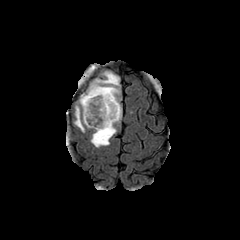
FLAIR MRI.
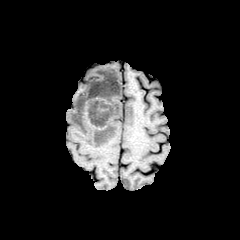
T1-weighted MR.
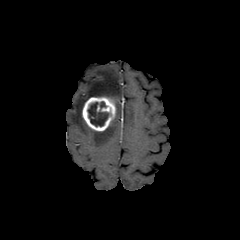
Same slice, post-contrast T1-weighted MR image.
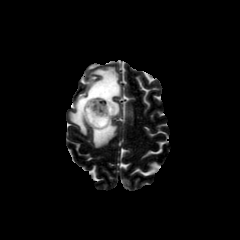
T2-weighted MRI.
Brain.
enhancing tumor: rect(82, 96, 117, 131) | edema: rect(71, 66, 121, 147) | non-enhancing tumor core: rect(88, 102, 108, 126)